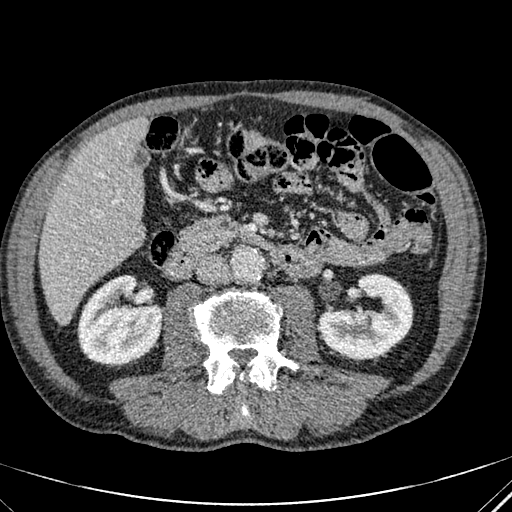 CT
Segmented structures:
• liver: 40,117,145,323
• kidney: 320,275,411,358; 79,276,161,363